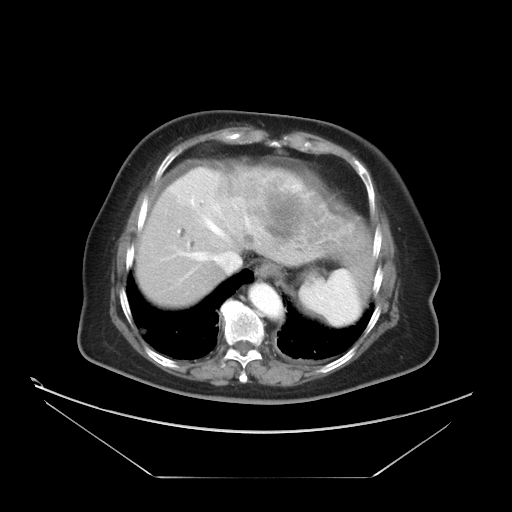 Liver | 512x512 px | CT image

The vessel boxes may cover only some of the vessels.
Segmented structures:
* liver tumor: <bbox>232, 170, 310, 242</bbox>
* hepatic vessel: <bbox>202, 215, 224, 236</bbox>, <bbox>214, 206, 218, 211</bbox>, <bbox>192, 200, 192, 203</bbox>, <bbox>180, 252, 223, 280</bbox>